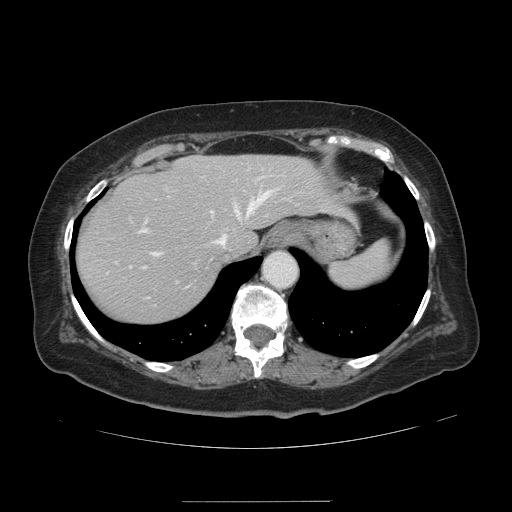

CT image | Liver

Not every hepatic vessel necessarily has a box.
Hepatic vessel at l=138, t=228, r=146, b=231; l=143, t=266, r=145, b=267; l=234, t=205, r=239, b=215; l=129, t=265, r=130, b=266; l=210, t=210, r=212, b=215; l=216, t=236, r=225, b=243; l=247, t=190, r=269, b=214; l=152, t=252, r=158, b=255.